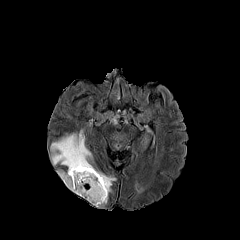
FLAIR MR.
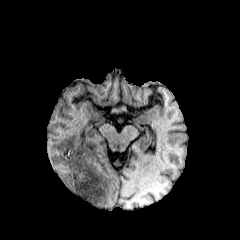
T1-weighted MR.
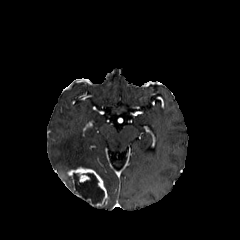
Post-contrast T1-weighted MR image.
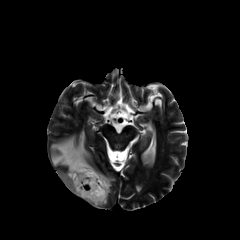
T2-weighted magnetic resonance.
Head.
- non-enhancing tumor core: [x1=70, y1=173, x2=106, y2=208]
- enhancing tumor: [x1=67, y1=166, x2=107, y2=204]
- edema: [x1=50, y1=132, x2=115, y2=195], [x1=62, y1=177, x2=71, y2=188]